Brain; Field of view 240x240 mm
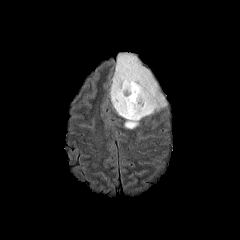
FLAIR MRI.
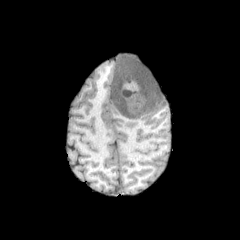
T1-weighted MR.
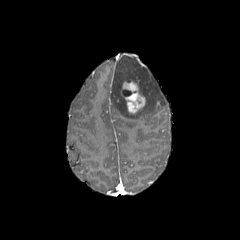
Post-contrast T1-weighted MR image.
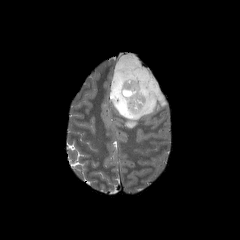
Same slice, T2-weighted MR.
Non-enhancing tumor core — region(119, 62, 128, 76).
Enhancing tumor — region(119, 77, 146, 113).
Edema — region(112, 56, 166, 128).